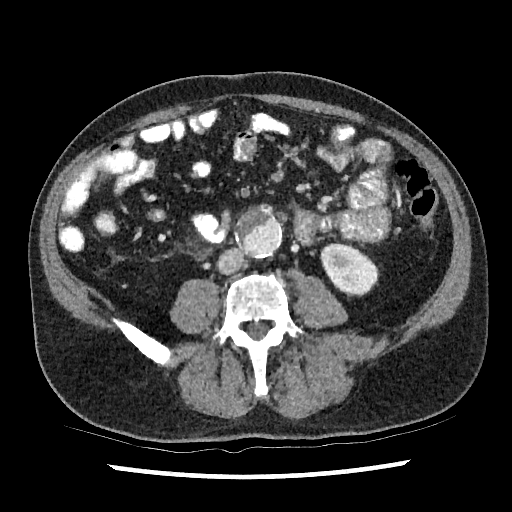
Computed tomography. Image size 512x512. Abdomen. Annotated regions:
* kidney: (326, 248, 376, 294)